Magnetic resonance, Medial temporal lobe, Image size 35x52, Slice 23/37 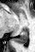
{
  "posterior_hippocampus": [
    "box(12, 29, 28, 43)"
  ]
}